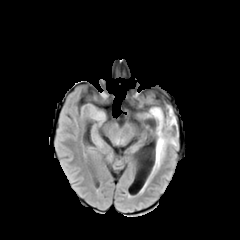
FLAIR MR image.
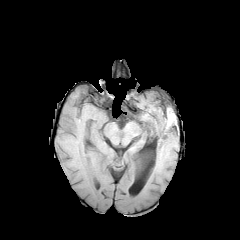
T1-weighted MR image.
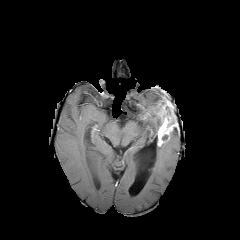
Post-contrast T1-weighted MR.
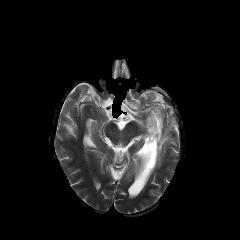
T2-weighted MRI of the same slice.
Image size 240x240. Head.
The edema appears at 151,131,178,174. 2 non-enhancing tumor core regions are bounded by 163,108,172,117; 150,110,161,148. The enhancing tumor appears at 154,107,177,145.